Field of view 240 mm wide, 1.00 mm slice spacing. Head.
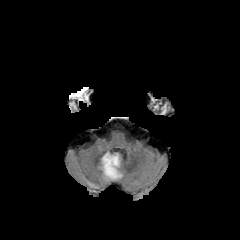
FLAIR magnetic resonance.
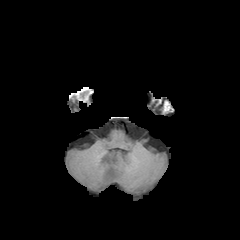
T1-weighted MR.
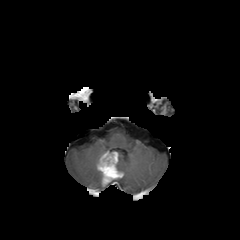
Same slice, post-contrast T1-weighted MRI.
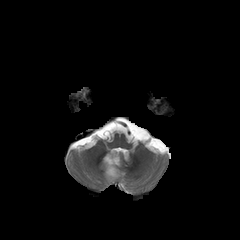
T2-weighted MR image.
<segmentation>
  <non-enhancing_tumor_core>left=98, top=152, right=117, bottom=169; left=111, top=162, right=118, bottom=177</non-enhancing_tumor_core>
  <enhancing_tumor>left=101, top=156, right=116, bottom=176</enhancing_tumor>
</segmentation>